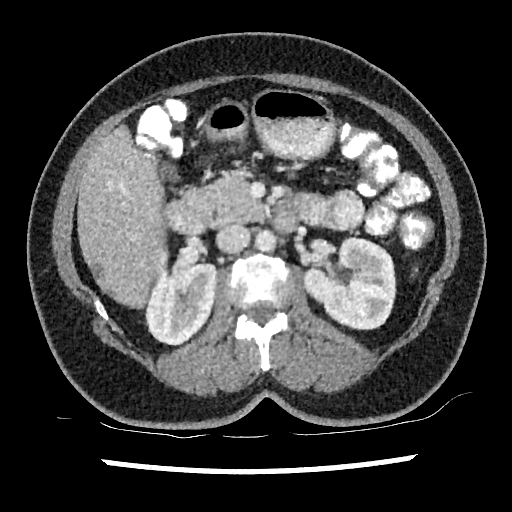
CT scan slice, Image size 512x512

liver:
  - (78,126,163,305)
kidney:
  - (146,252,215,344)
  - (305,238,394,328)
focal_liver_lesion:
  - (90,265,103,277)
  - (161,163,173,179)